Image width 373 mm, Pelvis, CT, Slice 78/771 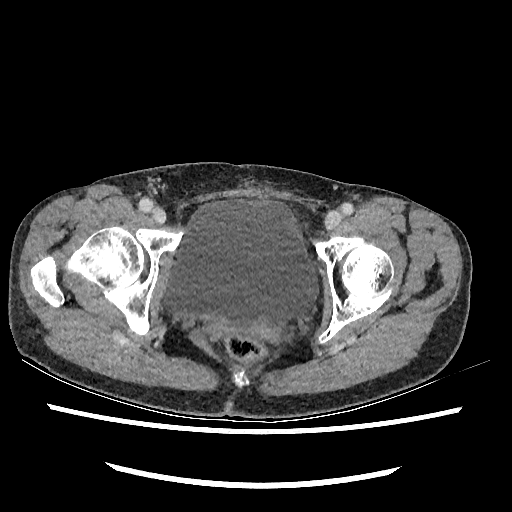
Urinary bladder = 162, 196, 317, 333.